Image width 240 mm, Slice index 48
FLAIR MR.
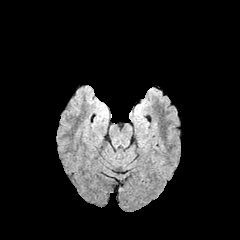
T1-weighted MR.
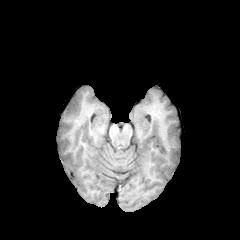
Post-contrast T1-weighted MRI.
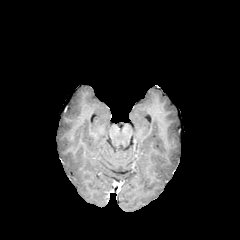
T2-weighted MR image.
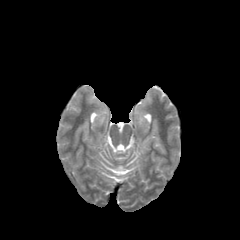
<segmentation>
  <edema>(x1=96, y1=110, x2=107, y2=122)</edema>
</segmentation>